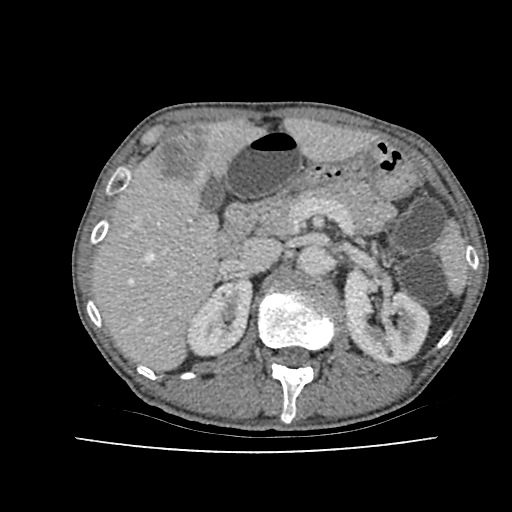
Computed tomography

Segmented structures:
• liver lesion: box=[157, 128, 210, 183]
• liver: box=[94, 121, 258, 366]; box=[287, 120, 369, 159]
• kidney: box=[188, 281, 251, 354]; box=[345, 271, 428, 362]